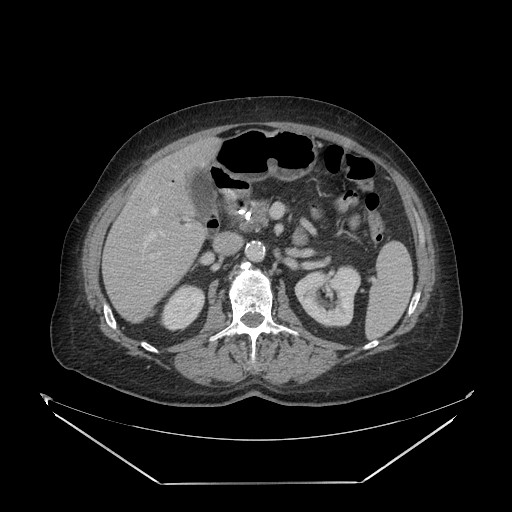

Image size 512x512. CT image. pancreatic_tumor:
  - bbox=[250, 202, 268, 227]
pancreas:
  - bbox=[242, 220, 256, 231]